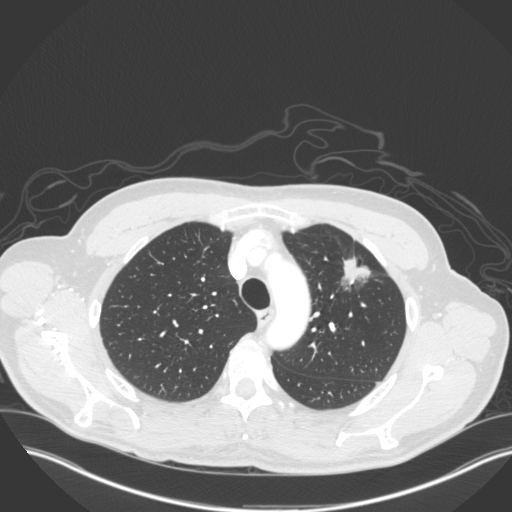
Computed tomography
The lung tumor is located at [340, 254, 374, 292].